Image size 512x512 | CT 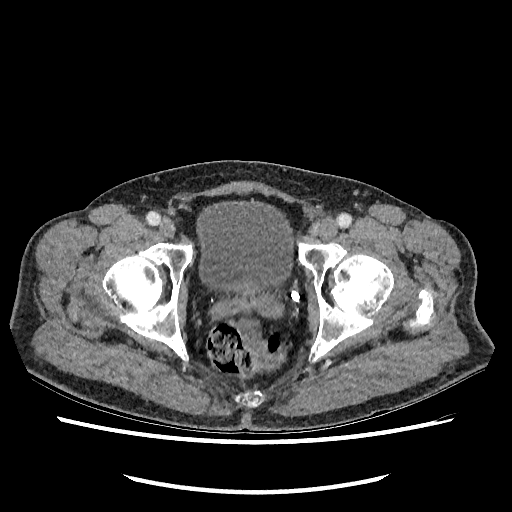
Annotated regions:
• urinary bladder: box=[196, 201, 293, 297]